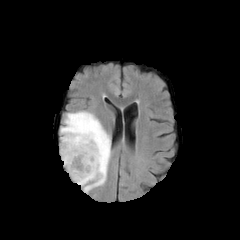
FLAIR magnetic resonance.
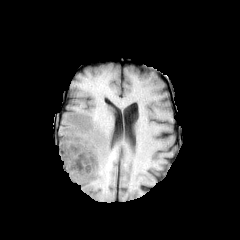
T1-weighted MR.
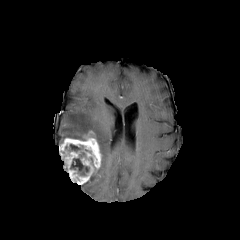
Post-contrast T1-weighted MR.
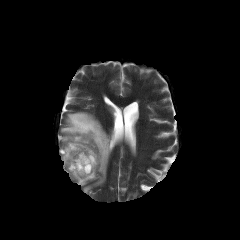
T2-weighted MR image.
Brain
Edema = (left=60, top=111, right=110, bottom=192).
Enhancing tumor = (left=59, top=131, right=102, bottom=184).
Non-enhancing tumor core = (left=71, top=159, right=89, bottom=173).